CT image; Abdomen; 512x512 px

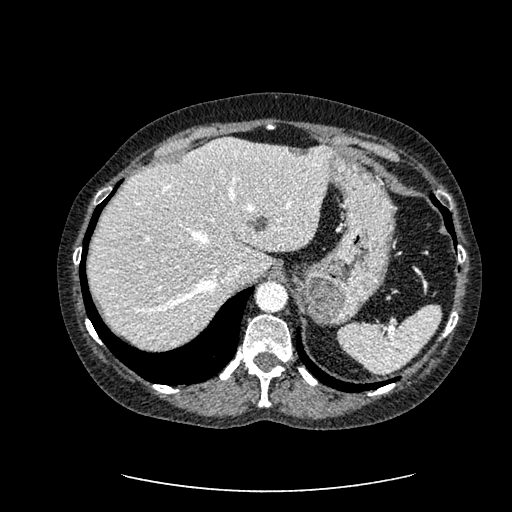
Liver = rect(88, 138, 332, 348).
Focal liver lesion = rect(287, 147, 311, 155); rect(250, 217, 266, 230).